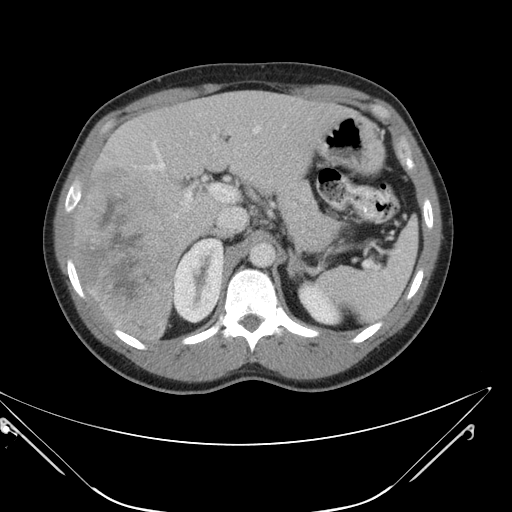 CT
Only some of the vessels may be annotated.
<segmentation>
  <liver_tumor>rect(73, 175, 180, 338)</liver_tumor>
  <hepatic_vessel>rect(181, 191, 192, 203); rect(210, 184, 235, 201); rect(134, 166, 135, 167); rect(146, 142, 164, 170); rect(190, 132, 192, 134); rect(175, 214, 177, 216); rect(218, 208, 243, 229); rect(188, 207, 189, 209); rect(253, 127, 259, 133); rect(214, 148, 215, 149)</hepatic_vessel>
</segmentation>